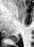 MRI, Medial temporal lobe
Posterior hippocampus at x1=12 y1=36 x2=19 y2=41.